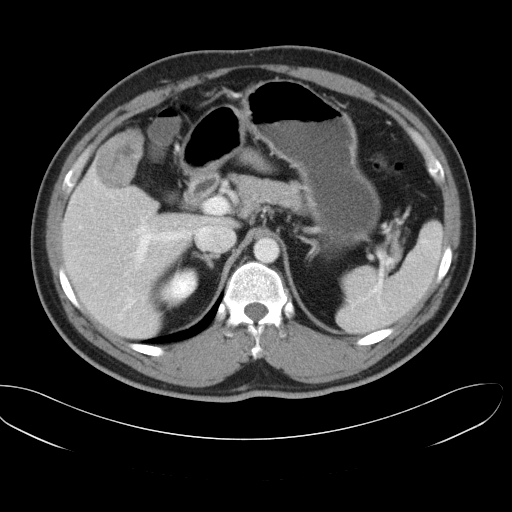

Image size 512x512; CT slice

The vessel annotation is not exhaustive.
Findings:
• hepatic vessel: [x1=124, y1=297, x2=134, y2=309], [x1=95, y1=282, x2=97, y2=284], [x1=80, y1=226, x2=82, y2=227], [x1=125, y1=273, x2=126, y2=274], [x1=94, y1=181, x2=95, y2=183], [x1=205, y1=197, x2=223, y2=211], [x1=131, y1=226, x2=190, y2=268], [x1=91, y1=170, x2=93, y2=171], [x1=118, y1=314, x2=121, y2=318], [x1=127, y1=286, x2=131, y2=291]
• liver tumor: [x1=94, y1=130, x2=142, y2=190]